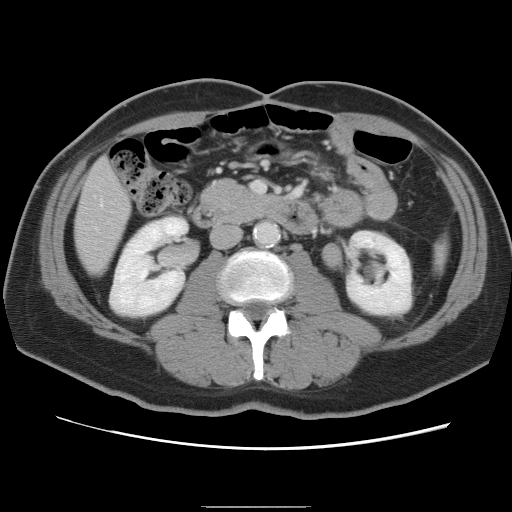 Image size 512x512, CT slice, Abdomen
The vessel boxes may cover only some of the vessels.
hepatic vessel: left=95, top=227, right=96, bottom=228; left=100, top=199, right=102, bottom=206